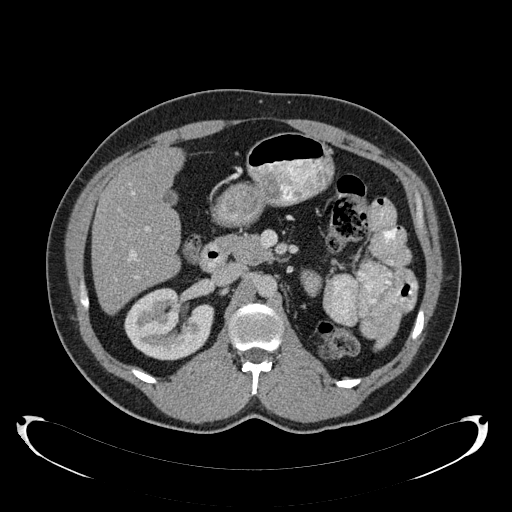 CT scan slice
The liver lies within 92,149,182,312. The kidney lies within 125,289,213,359.